FLAIR MR.
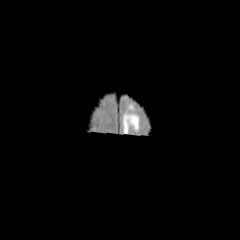
T1-weighted MRI.
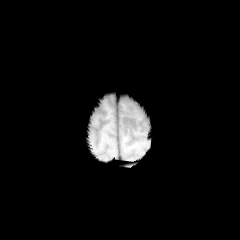
Post-contrast T1-weighted magnetic resonance.
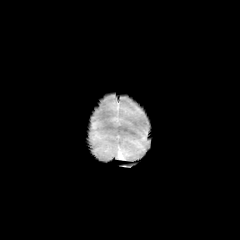
T2-weighted MR.
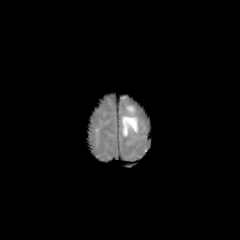
Brain
Segmented structures:
• edema: bbox(122, 105, 138, 137)